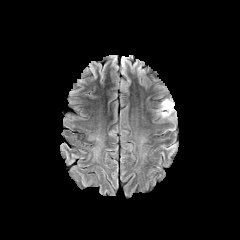
FLAIR MRI.
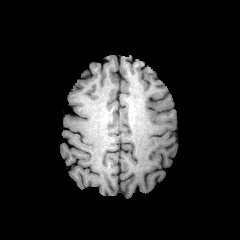
Same slice, T1-weighted MR.
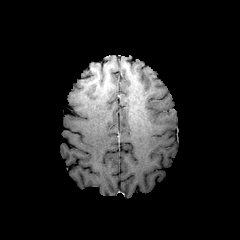
Post-contrast T1-weighted MR image.
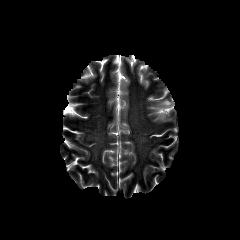
Same slice, T2-weighted MRI.
Head.
Edema at [157, 99, 174, 120].